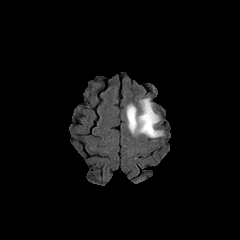
FLAIR magnetic resonance.
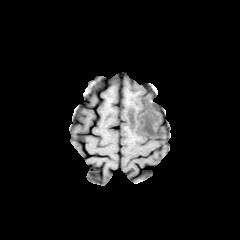
T1-weighted MRI.
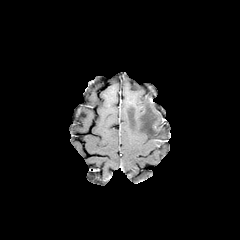
Post-contrast T1-weighted magnetic resonance.
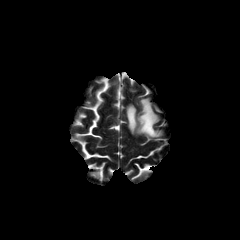
T2-weighted MR image.
Image size 240x240 | Brain
{"edema": ["126:98:163:137"]}